Magnetic resonance 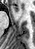

<segmentation>
  <anterior_hippocampus>bbox(13, 5, 18, 12)</anterior_hippocampus>
</segmentation>